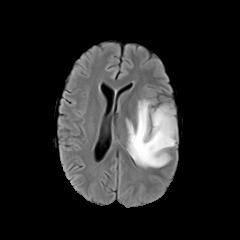
FLAIR MR image.
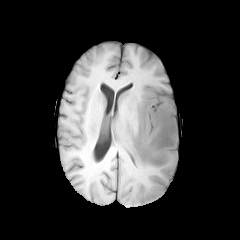
Same slice, T1-weighted MR image.
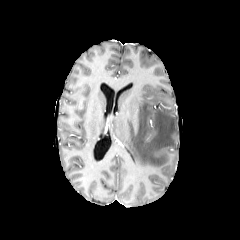
Post-contrast T1-weighted MR image.
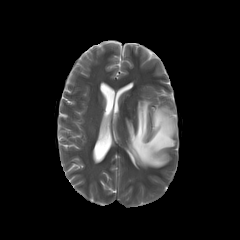
T2-weighted magnetic resonance.
Brain | 240x240 px
Edema: 125, 95, 178, 168.